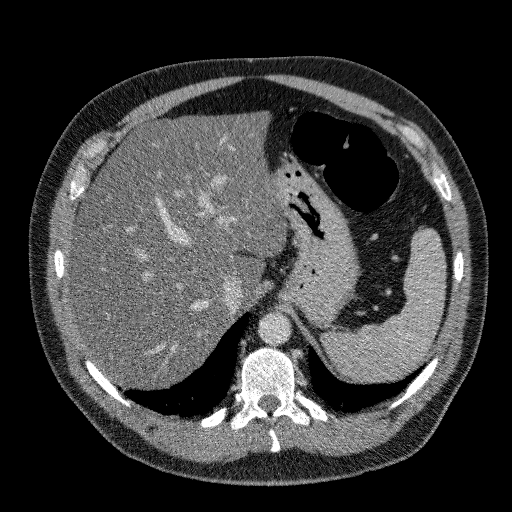
CT image
Liver at <box>70,111,283,388</box>.